FLAIR magnetic resonance.
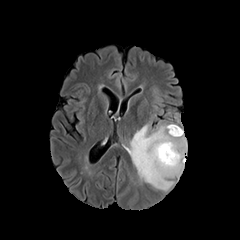
T1-weighted magnetic resonance.
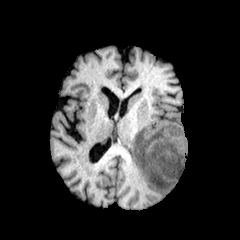
Post-contrast T1-weighted MRI.
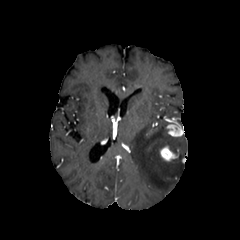
T2-weighted MRI.
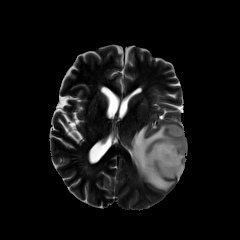
<segmentation>
  <edema>[129, 121, 187, 190]</edema>
  <enhancing_tumor>[160, 147, 176, 160], [166, 123, 184, 136]</enhancing_tumor>
</segmentation>